Slice 83 of 155, Field of view 240x240 mm, Brain
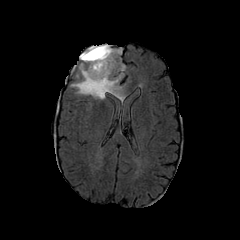
FLAIR MR.
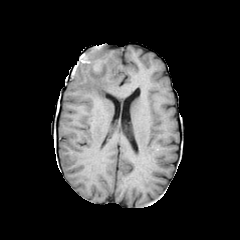
T1-weighted MR of the same slice.
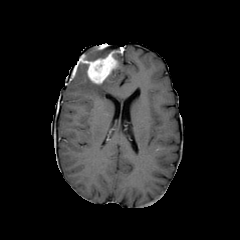
Post-contrast T1-weighted MR.
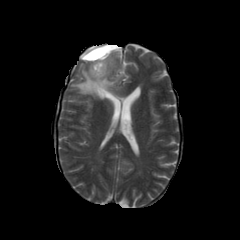
Same slice, T2-weighted MR image.
Enhancing tumor: 79:47:123:84, 94:44:107:49.
Non-enhancing tumor core: 83:45:119:60, 88:78:105:94.
Edema: 70:62:125:105.